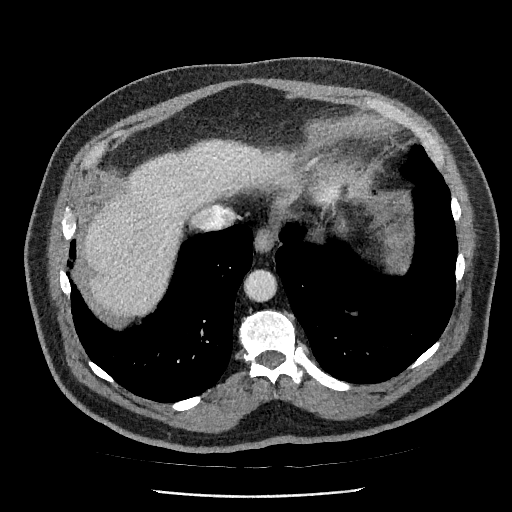 Computed tomography

Liver at (84, 140, 296, 314).